Abdomen | 512x512 px | CT 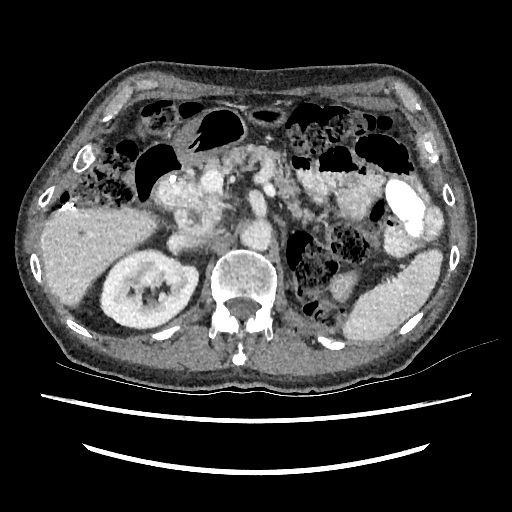 The kidney is bounded by bbox(101, 251, 198, 328). The liver appears at bbox(41, 208, 154, 306).